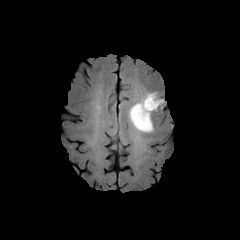
FLAIR magnetic resonance.
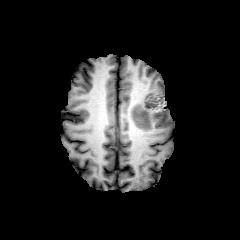
T1-weighted magnetic resonance.
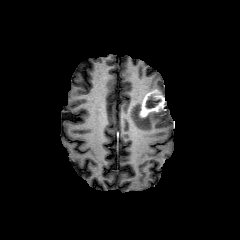
Post-contrast T1-weighted MR image.
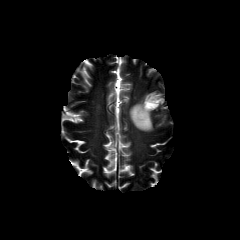
Same slice, T2-weighted MR.
Brain, 240x240 px
Edema: [x1=128, y1=94, x2=155, y2=132].
Non-enhancing tumor core: [x1=146, y1=95, x2=160, y2=107].
Enhancing tumor: [x1=139, y1=91, x2=164, y2=118].